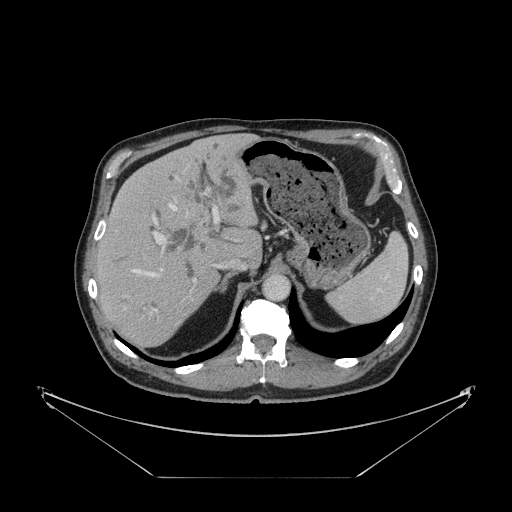 CT scan slice
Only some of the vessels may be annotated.
hepatic vessel: 168:204:176:209, 150:309:156:314, 193:279:195:281, 213:208:218:222, 160:269:162:272, 129:269:156:275, 153:232:165:247, 186:211:187:216, 153:217:156:223 | liver tumor: 218:204:239:215